Slice 106 of 155, Image width 240 mm
FLAIR magnetic resonance.
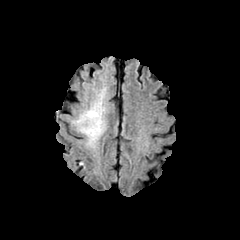
T1-weighted MR.
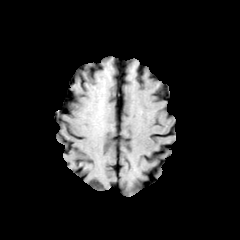
Post-contrast T1-weighted MR image.
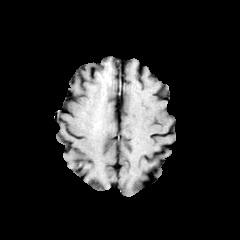
T2-weighted MR image.
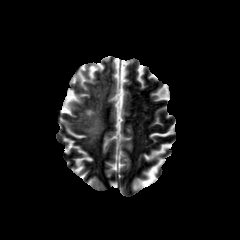
edema: [77, 88, 105, 143]